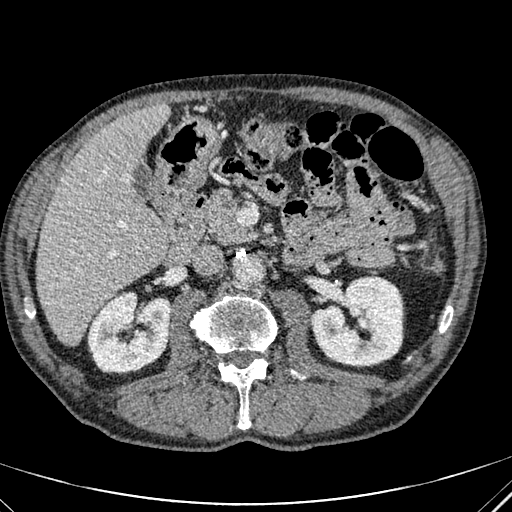
512x512 px | CT
Liver: bbox=[37, 105, 167, 345].
Kidney: bbox=[312, 278, 401, 364]; bbox=[89, 293, 169, 371].